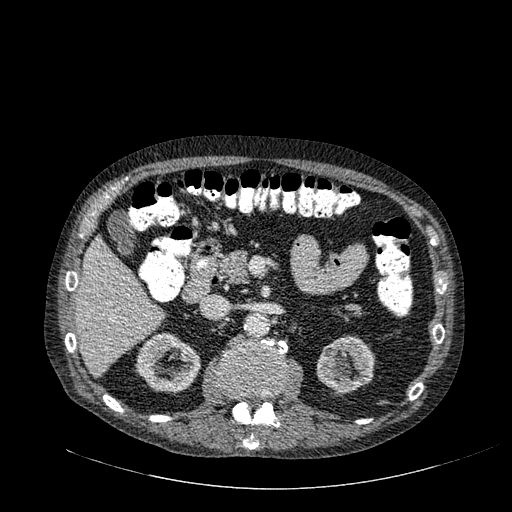 CT slice. Kidney — left=316, top=335, right=374, bottom=395; left=135, top=332, right=200, bottom=392.
Liver — left=77, top=237, right=164, bottom=375.